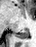

Hippocampus. MRI. posterior hippocampus: {"x1": 15, "y1": 29, "x2": 29, "y2": 38}